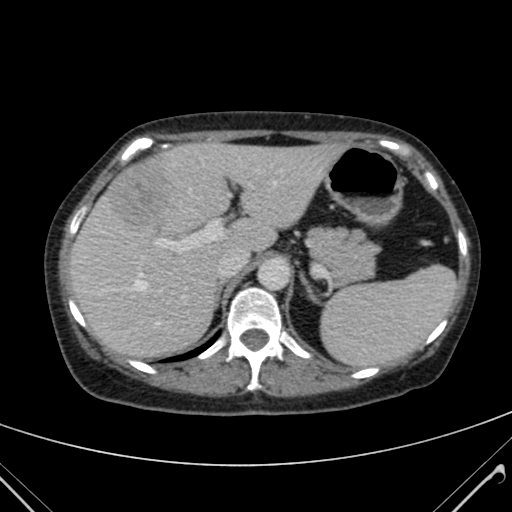

Liver. Computed tomography.
Liver — {"x1": 72, "y1": 142, "x2": 335, "y2": 358}.
Focal liver lesion — {"x1": 107, "y1": 162, "x2": 171, "y2": 226}.